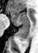
MRI slice, Hippocampus
<segmentation>
  <anterior_hippocampus>9, 9, 29, 26</anterior_hippocampus>
  <posterior_hippocampus>17, 27, 29, 40</posterior_hippocampus>
</segmentation>